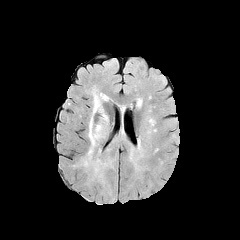
FLAIR magnetic resonance.
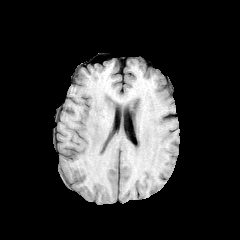
T1-weighted MR.
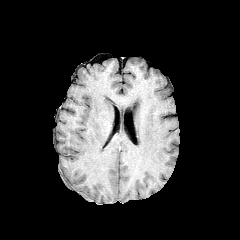
Post-contrast T1-weighted magnetic resonance of the same slice.
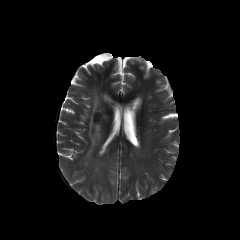
Same slice, T2-weighted MRI.
240x240 px
{"edema": ["(left=82, top=91, right=109, bottom=166)"]}